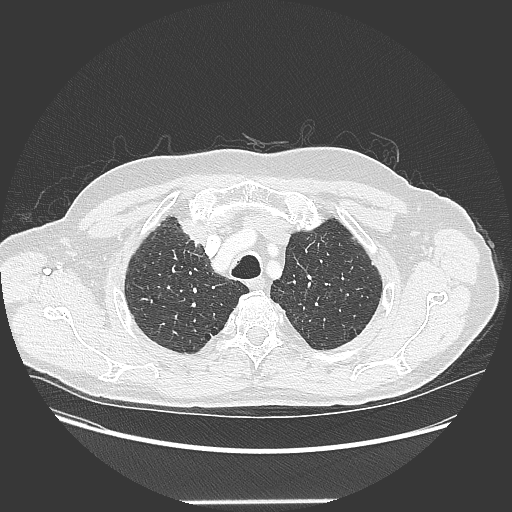 Lung, CT scan slice

lung tumor: l=178, t=220, r=207, b=246